Computed tomography
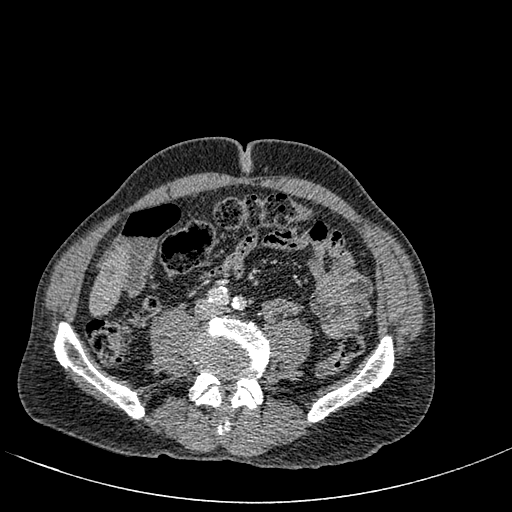 liver:
  - box=[90, 247, 129, 313]